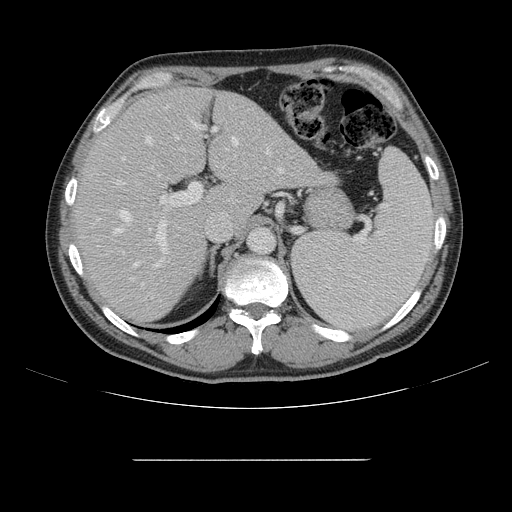 CT slice; Liver

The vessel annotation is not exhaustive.
Most prominent 15 of 24 hepatic vessel regions = box(160, 182, 202, 205); box(156, 220, 167, 252); box(120, 210, 131, 222); box(115, 228, 123, 232); box(155, 257, 164, 266); box(278, 168, 283, 172); box(232, 137, 237, 145); box(175, 135, 178, 139); box(192, 121, 206, 129); box(266, 148, 269, 153); box(116, 181, 124, 183); box(145, 136, 151, 143); box(134, 262, 138, 266); box(164, 105, 168, 109); box(211, 126, 216, 131).